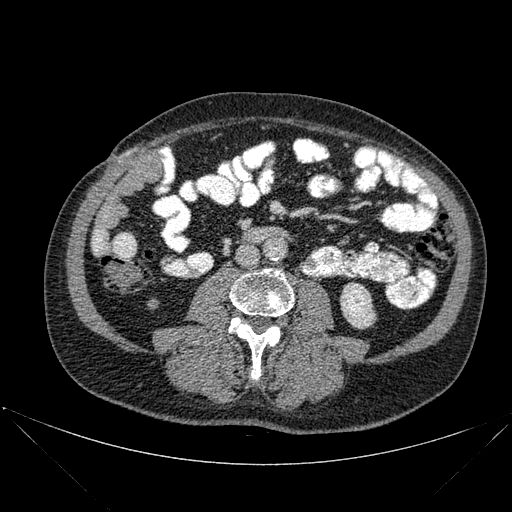 Abdomen, CT
Segmented structures:
* bone: bbox(229, 269, 293, 316); bbox(229, 317, 280, 379)
* kidney: bbox(341, 283, 374, 328)